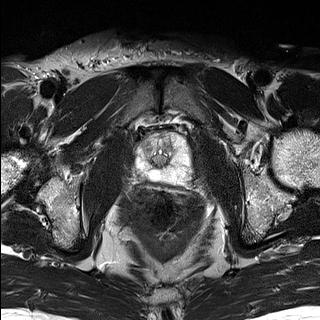
T2-weighted MRI.
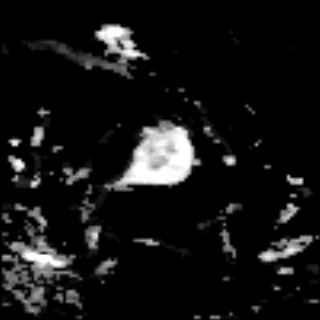
ADC magnetic resonance.
<segmentation>
  <prostate_transition_zone>(142,134,174,166)</prostate_transition_zone>
  <prostate_peripheral_zone>(132,134,193,183)</prostate_peripheral_zone>
</segmentation>